CT image. 512x512.
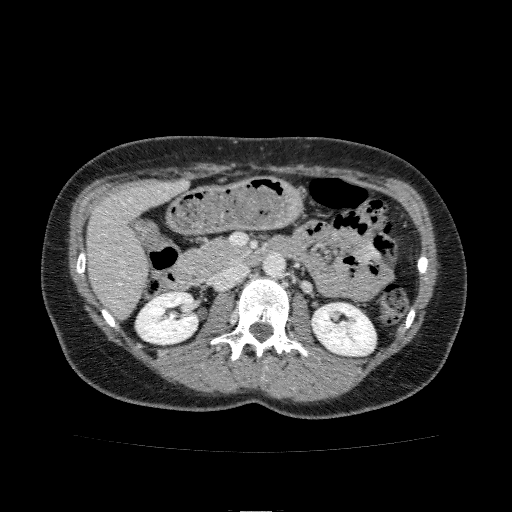

liver: [86,179,188,317] | kidney: [136,292,196,344], [312,303,375,355]